CT slice; Lower abdomen 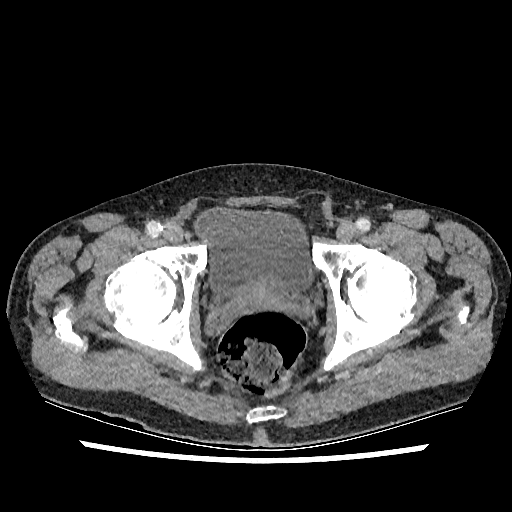 Segmented structures:
- urinary bladder: bbox(196, 205, 316, 326)